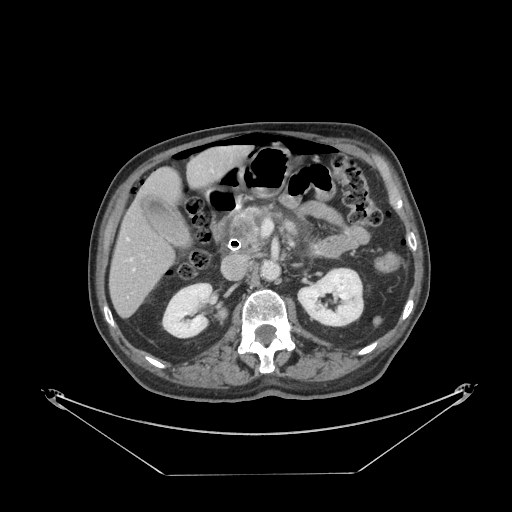
CT slice
Pancreatic tumor: bounding box l=232, t=221, r=251, b=239.
Pancreas: bounding box l=229, t=209, r=279, b=251.